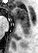 Hippocampus, MRI slice
Annotated regions:
* posterior hippocampus: x1=20, y1=24, x2=29, y2=38
* anterior hippocampus: x1=13, y1=8, x2=28, y2=24